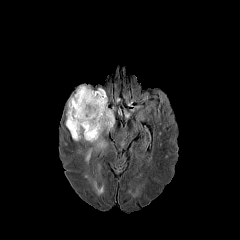
FLAIR magnetic resonance.
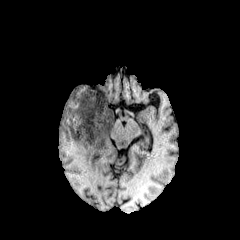
T1-weighted magnetic resonance of the same slice.
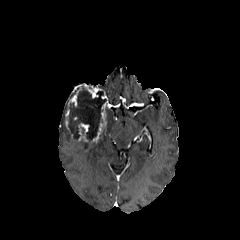
Post-contrast T1-weighted MRI of the same slice.
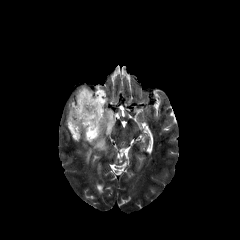
T2-weighted MR.
Non-enhancing tumor core: bbox=[68, 88, 105, 139]; bbox=[64, 88, 78, 114].
Enhancing tumor: bbox=[65, 83, 108, 143].
Edema: bbox=[106, 109, 114, 134]; bbox=[95, 135, 111, 156].